Image size 240x240 | Head
FLAIR magnetic resonance.
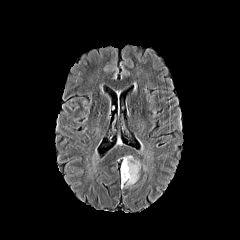
T1-weighted MR image.
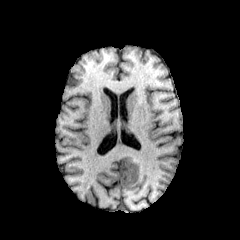
Post-contrast T1-weighted MR.
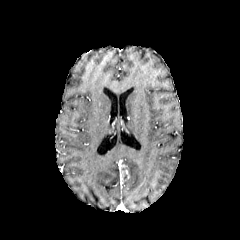
T2-weighted MR image.
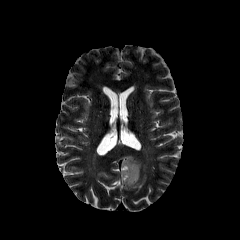
Findings:
• enhancing tumor: box(120, 164, 129, 185)
• edema: box(121, 156, 140, 187)